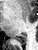 MRI slice | 38x50
posterior hippocampus: bbox=[13, 35, 26, 44]